Pelvis. Image size 512x512. CT. 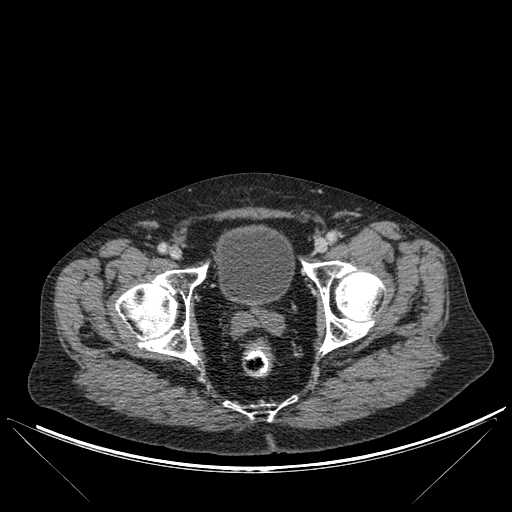
The urinary bladder is at x1=215 y1=225 x2=294 y2=303. 3 bone regions appear at x1=115 y1=265 x2=207 y2=364, x1=224 y1=401 x2=288 y2=419, x1=302 y1=261 x2=383 y2=354.